CT, Abdomen
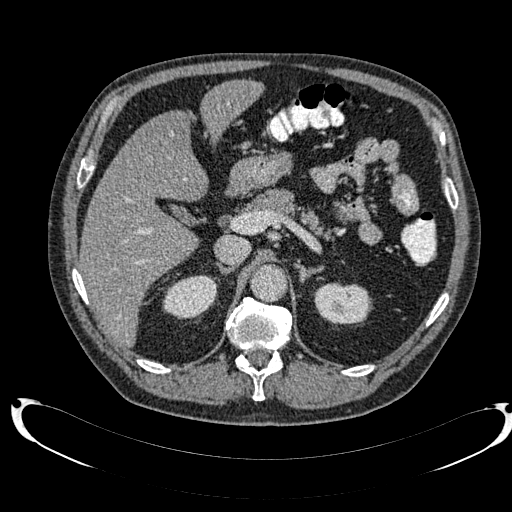 Liver at left=80, top=111, right=207, bottom=346; left=202, top=80, right=262, bottom=140.
Hepatic lesion at left=148, top=112, right=185, bottom=147.
Kidney at left=163, top=275, right=216, bottom=318; left=316, top=283, right=371, bottom=323.